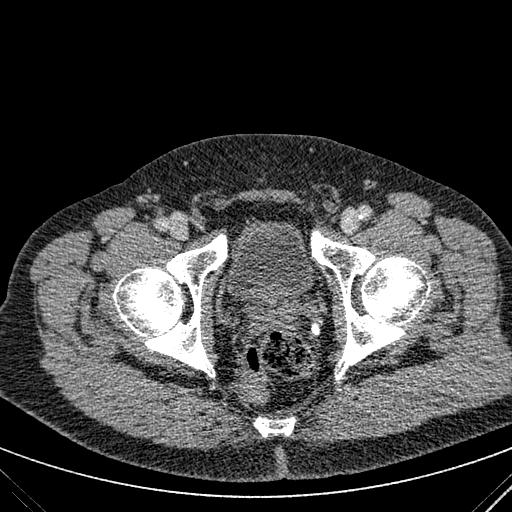
CT scan slice
Annotated regions:
- urinary bladder: 221, 216, 318, 308